Slice index 60, Head, Field of view 240x240 mm
FLAIR MRI.
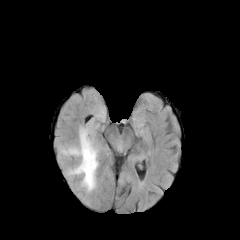
T1-weighted MR image.
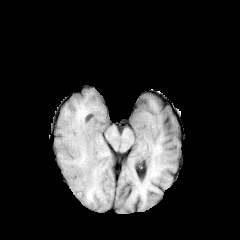
Post-contrast T1-weighted MRI.
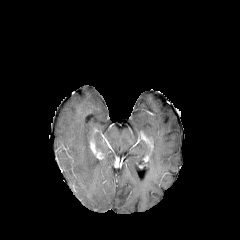
T2-weighted MRI.
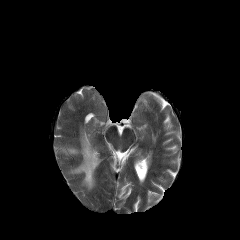
{
  "edema": [
    "box(61, 128, 98, 190)"
  ]
}